512x512 px, CT image, Image width 404 mm, Abdomen

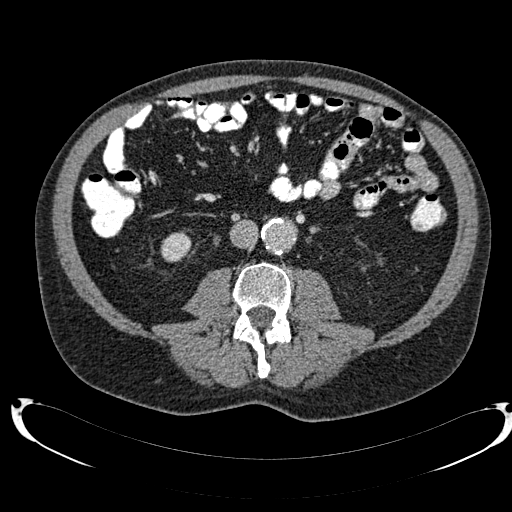
kidney: bbox(161, 245, 188, 261)